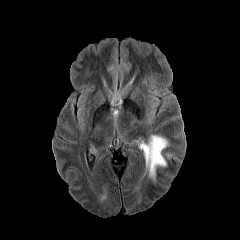
FLAIR MR image.
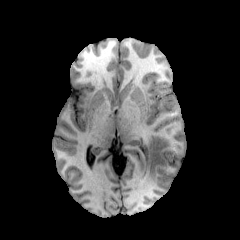
T1-weighted magnetic resonance of the same slice.
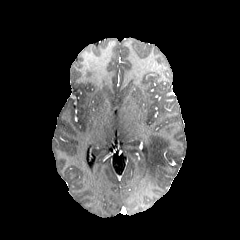
Post-contrast T1-weighted magnetic resonance of the same slice.
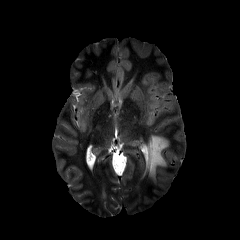
T2-weighted MRI.
The edema lies within l=143, t=135, r=169, b=182.